CT; Image size 512x512
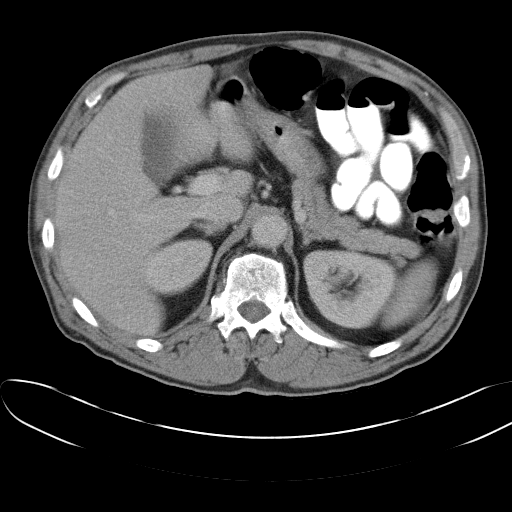 spleen: 383,262,436,326